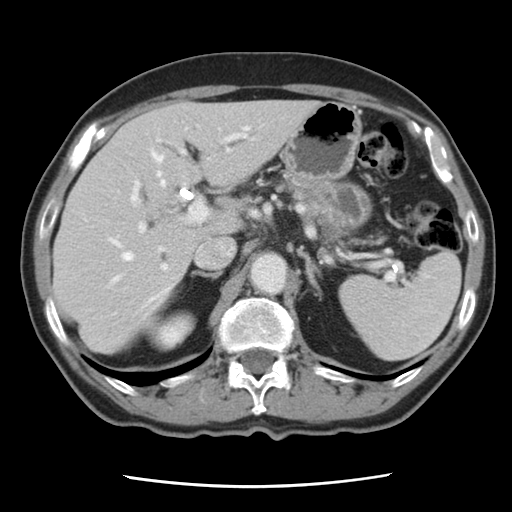
512x512 px, CT slice
• pancreas: (316, 207, 339, 238)